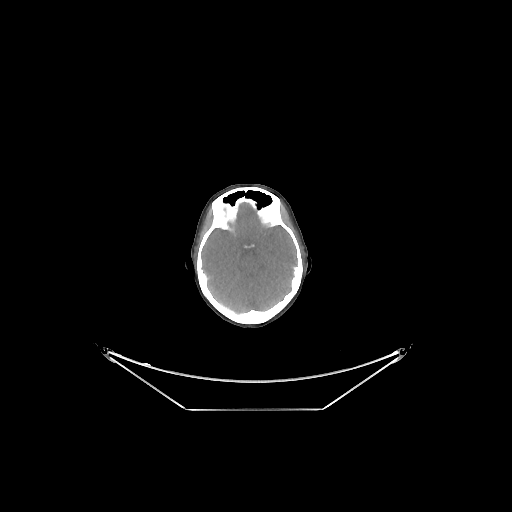 512x512 px. CT. Brain.

* brain: x1=201 y1=202 x2=297 y2=313